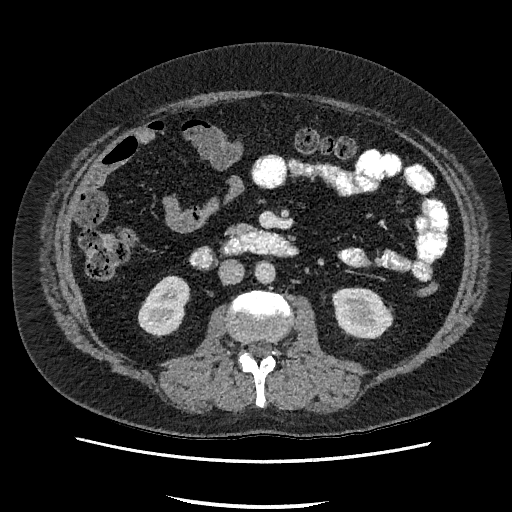 Image size 512x512 | Computed tomography
2 kidney regions are located at 333,289,391,337; 139,277,187,334.